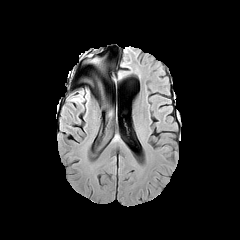
FLAIR MR image.
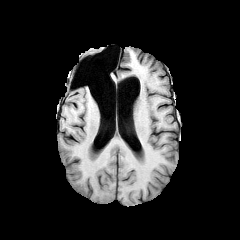
T1-weighted MR image.
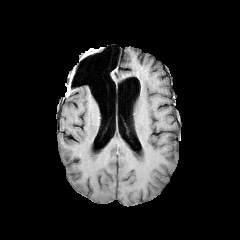
Post-contrast T1-weighted MRI.
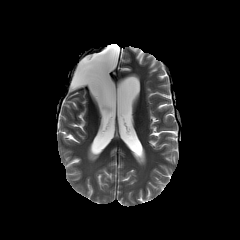
Same slice, T2-weighted MR image.
240x240. Head.
The edema is bounded by 87:54:99:64.